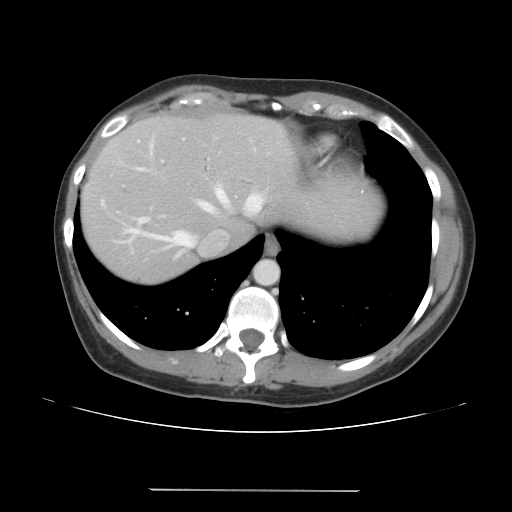

Image size 512x512; Abdomen; CT image

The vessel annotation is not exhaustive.
9 hepatic vessel regions appear at box(247, 136, 282, 155); box(214, 231, 225, 235); box(193, 181, 232, 215); box(146, 151, 153, 158); box(121, 216, 197, 248); box(218, 242, 222, 245); box(242, 187, 268, 216); box(201, 243, 207, 247); box(146, 167, 157, 173).